CT image

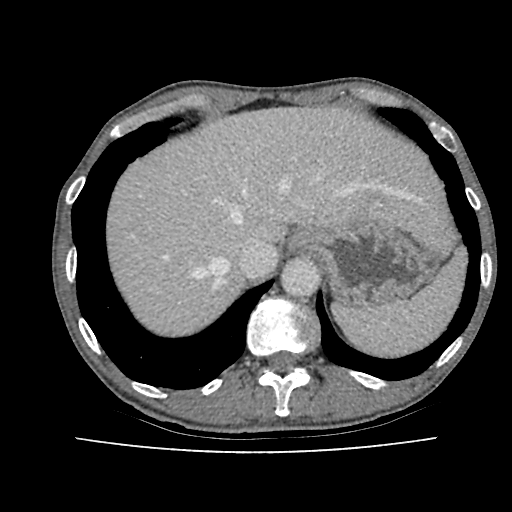
The liver is at [106, 107, 452, 333].